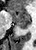

MR image
Anterior hippocampus: <box>8,8,29,22</box>.
Posterior hippocampus: <box>16,23,29,29</box>.